CT scan slice. Slice index 463. 512x512. Abdomen. 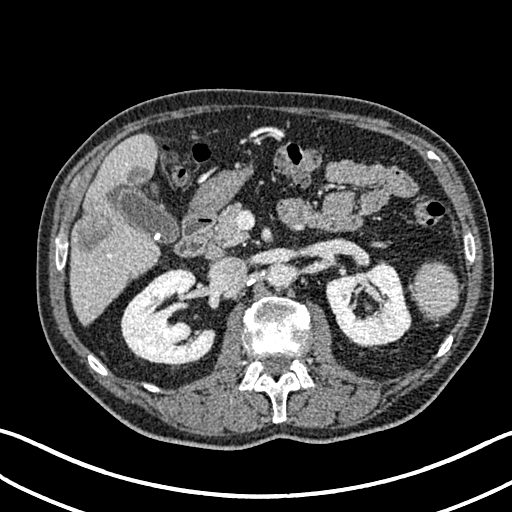
Findings:
• liver: <bbox>150, 183, 157, 192</bbox>, <bbox>71, 136, 159, 324</bbox>
• kidney: <bbox>327, 263, 410, 345</bbox>, <bbox>353, 248, 368, 264</bbox>, <bbox>122, 270, 219, 363</bbox>
• liver lesion: <bbox>76, 202, 115, 253</bbox>, <bbox>126, 165, 149, 183</bbox>